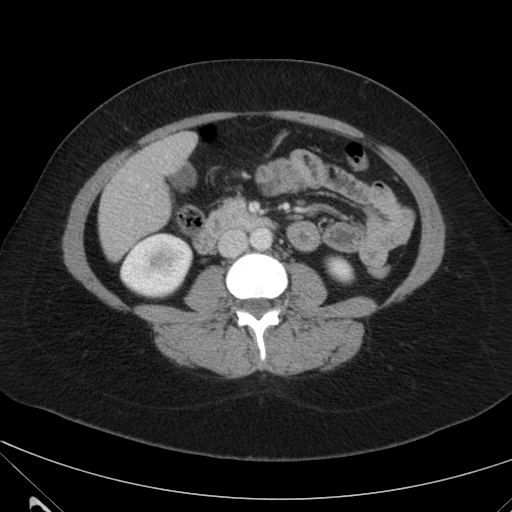

512x512 px; CT image

- kidney: box(333, 261, 348, 275); box(122, 235, 189, 294)
- liver: box(99, 132, 194, 260)